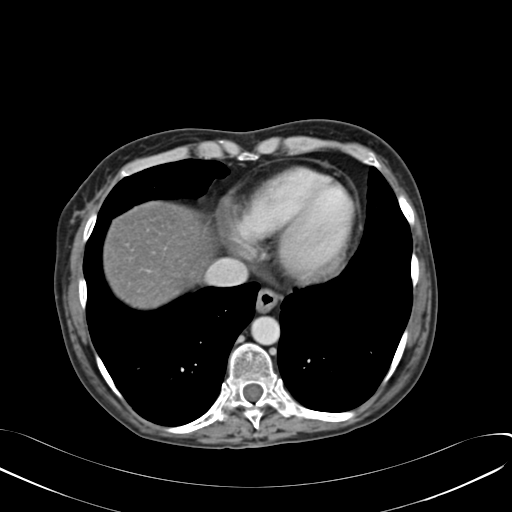
CT image
Liver: (104,205,207,308).